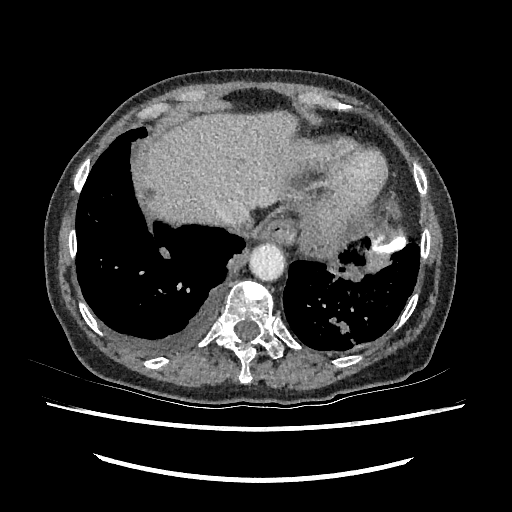
CT slice. Abdomen. Image size 512x512.
liver:
  - (142,111,312,222)
  - (247,218,253,228)
focal_liver_lesion:
  - (145,189,155,199)